Image size 512x512, Slice 356/771, CT image
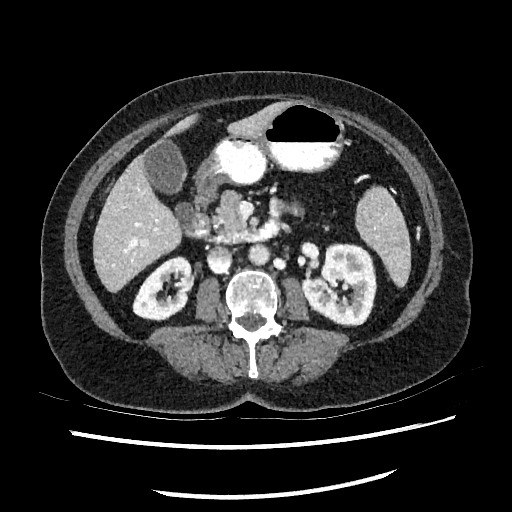
<segmentation>
  <liver>bbox(93, 153, 181, 292); bbox(228, 103, 284, 136); bbox(172, 115, 196, 133)</liver>
  <kidney>bbox(134, 258, 190, 319); bbox(303, 245, 375, 324)</kidney>
</segmentation>